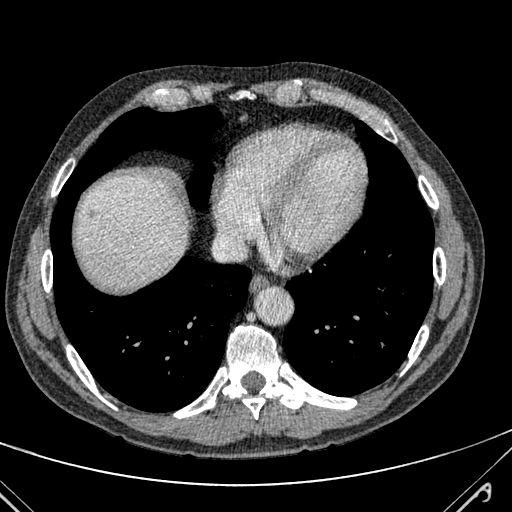 CT
The hepatic lesion is at bbox(182, 213, 187, 225). The liver lies within bbox(75, 174, 187, 287).